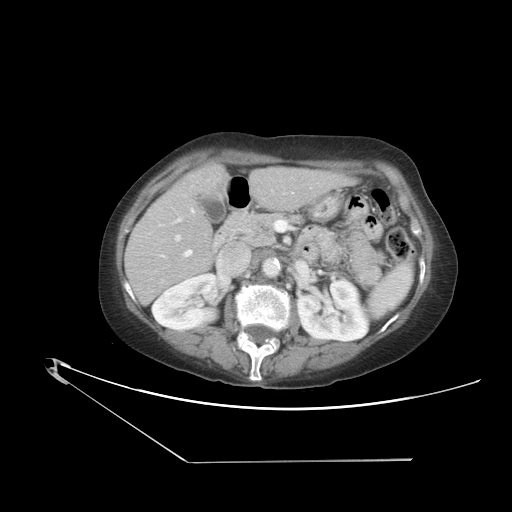 CT scan slice, 512x512 px
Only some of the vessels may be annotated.
7 hepatic vessel regions appear at {"x1": 191, "y1": 209, "x2": 193, "y2": 212}, {"x1": 175, "y1": 218, "x2": 181, "y2": 222}, {"x1": 159, "y1": 224, "x2": 162, "y2": 225}, {"x1": 159, "y1": 254, "x2": 163, "y2": 256}, {"x1": 184, "y1": 250, "x2": 191, "y2": 256}, {"x1": 272, "y1": 190, "x2": 273, "y2": 192}, {"x1": 176, "y1": 235, "x2": 180, "y2": 240}.